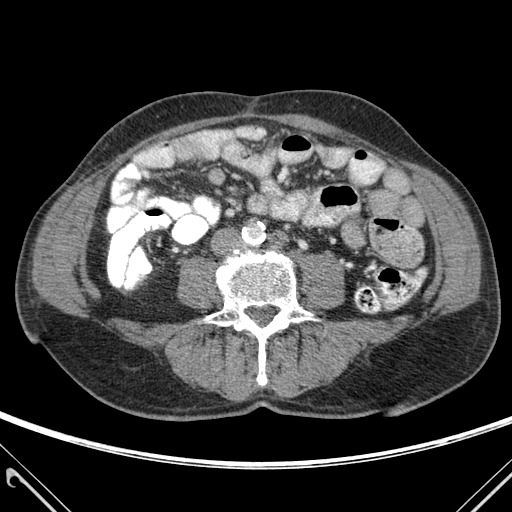

CT
bone:
  - (left=205, top=250, right=312, bottom=385)